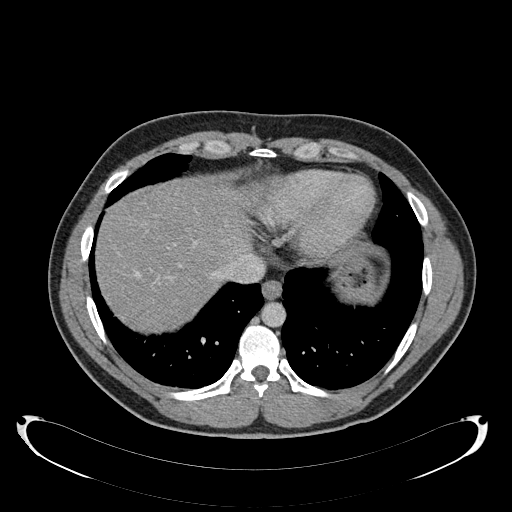 Image size 512x512 | Liver | CT
<segmentation>
  <liver>97,181,255,330</liver>
</segmentation>